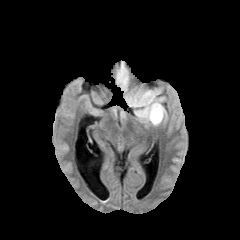
FLAIR MR image.
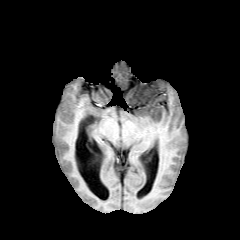
Same slice, T1-weighted magnetic resonance.
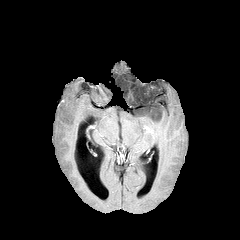
Post-contrast T1-weighted MR image.
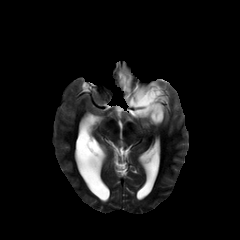
T2-weighted MR.
Head
non-enhancing tumor core: (x1=132, y1=83, x2=164, y2=121) | edema: (x1=113, y1=105, x2=126, y2=116), (x1=123, y1=88, x2=134, y2=108), (x1=133, y1=104, x2=166, y2=127), (x1=115, y1=62, x2=130, y2=90)